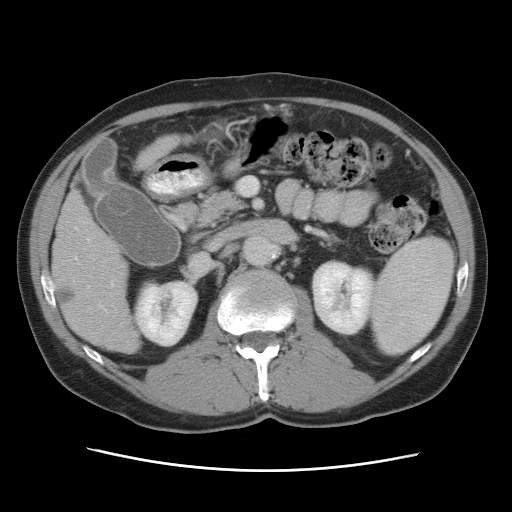
512x512; CT
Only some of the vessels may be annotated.
Hepatic vessel: x1=87, y1=286, x2=89, y2=288; x1=99, y1=306, x2=106, y2=312; x1=110, y1=282, x2=113, y2=287; x1=75, y1=227, x2=77, y2=230; x1=75, y1=258, x2=79, y2=264; x1=72, y1=280, x2=74, y2=283.